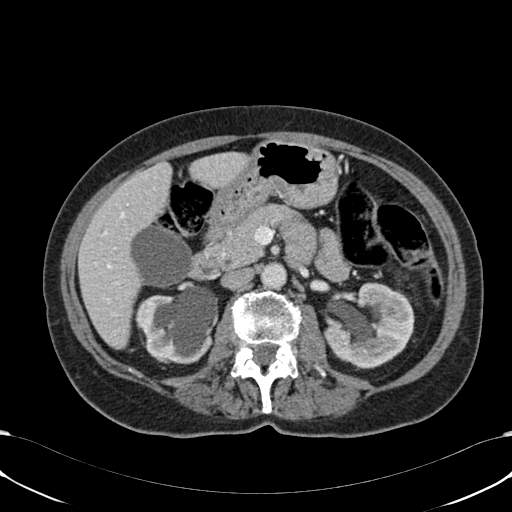
Liver. Computed tomography.

kidney:
  - (325,283,413,367)
  - (136,288,217,363)
liver:
  - (191,152,248,186)
  - (79,162,171,348)